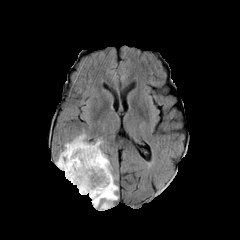
FLAIR MR image.
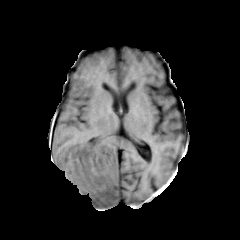
T1-weighted magnetic resonance of the same slice.
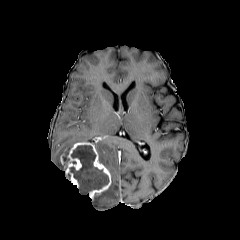
Post-contrast T1-weighted MR.
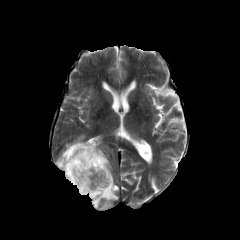
T2-weighted magnetic resonance of the same slice.
Brain
The non-enhancing tumor core is bounded by (70, 145, 95, 181). The enhancing tumor is located at (64, 142, 111, 199). 4 edema regions are located at (56, 134, 92, 169), (78, 145, 91, 157), (92, 140, 118, 209), (78, 159, 107, 194).